512x512. CT scan slice. Slice index 20. Abdomen.

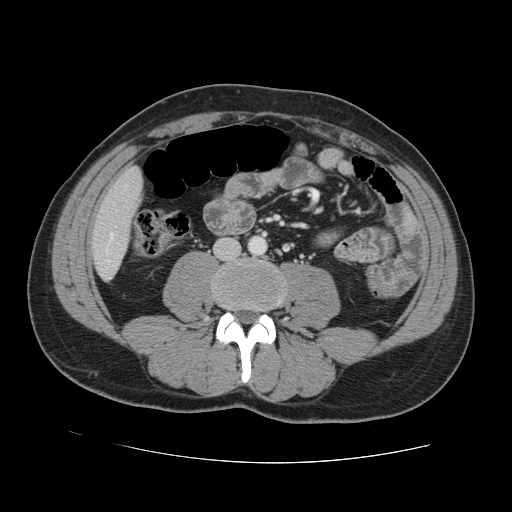

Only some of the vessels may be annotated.
2 hepatic vessel regions appear at region(109, 233, 112, 242); region(105, 243, 108, 252).